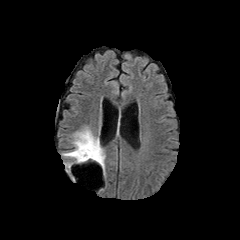
FLAIR MR.
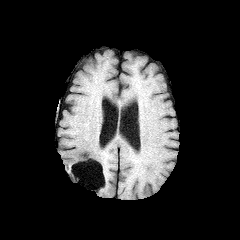
T1-weighted MR.
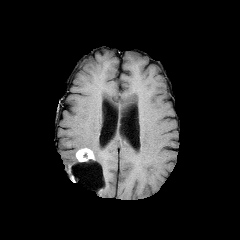
Post-contrast T1-weighted MR.
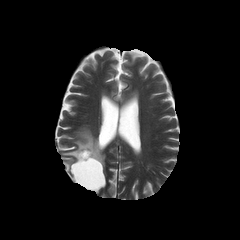
Same slice, T2-weighted magnetic resonance.
Brain.
Annotated regions:
• enhancing tumor: x1=76 y1=148 x2=95 y2=161
• edema: x1=62 y1=126 x2=101 y2=174, x1=99 y1=148 x2=105 y2=171
• non-enhancing tumor core: x1=76 y1=145 x2=103 y2=166